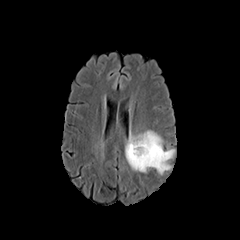
FLAIR MRI.
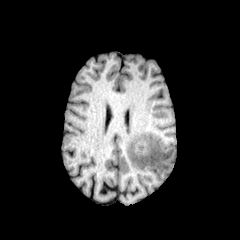
T1-weighted magnetic resonance of the same slice.
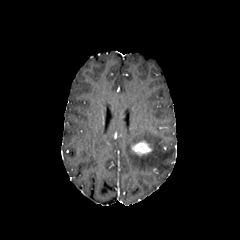
Post-contrast T1-weighted magnetic resonance.
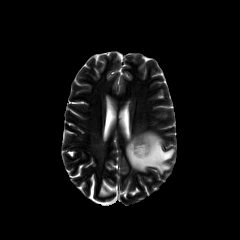
Same slice, T2-weighted magnetic resonance.
The edema appears at 125 131 174 173. The enhancing tumor appears at 131 140 152 155.